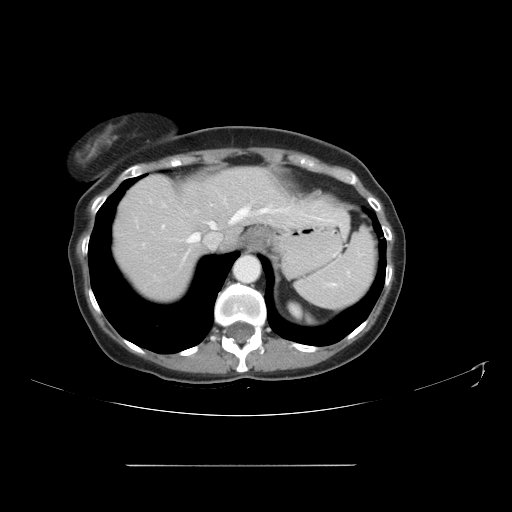 Liver, Computed tomography
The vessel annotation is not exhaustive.
Segmented structures:
* hepatic vessel: (left=209, top=222, right=215, bottom=228), (left=188, top=233, right=199, bottom=242), (left=230, top=208, right=248, bottom=222), (left=162, top=225, right=164, bottom=228), (left=259, top=207, right=287, bottom=213)